Slice index 76 | Head
FLAIR magnetic resonance.
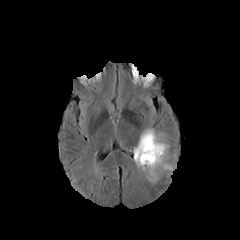
T1-weighted MR image.
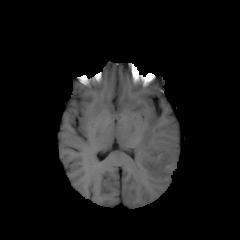
Post-contrast T1-weighted magnetic resonance.
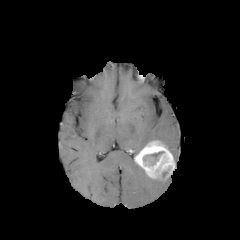
T2-weighted MRI.
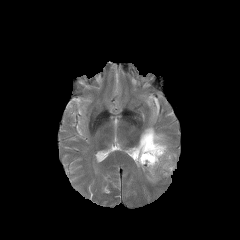
Segmented structures:
* enhancing tumor: box(134, 140, 176, 180)
* edema: box(133, 125, 171, 155)